Abdomen, CT scan slice
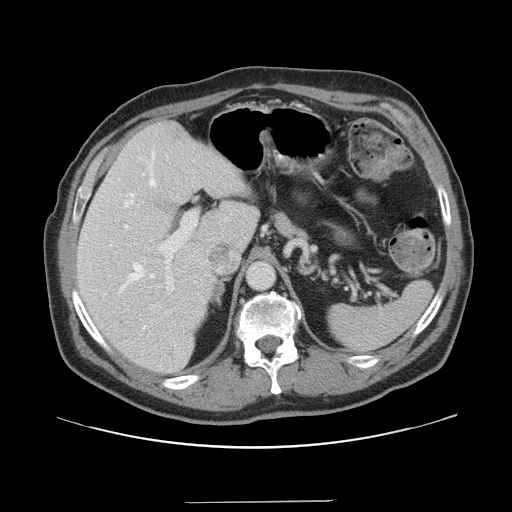
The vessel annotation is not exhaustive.
6 hepatic vessel regions are located at bbox=[150, 274, 153, 277]; bbox=[124, 193, 134, 207]; bbox=[142, 325, 146, 329]; bbox=[120, 263, 143, 291]; bbox=[158, 211, 196, 292]; bbox=[149, 150, 155, 186].